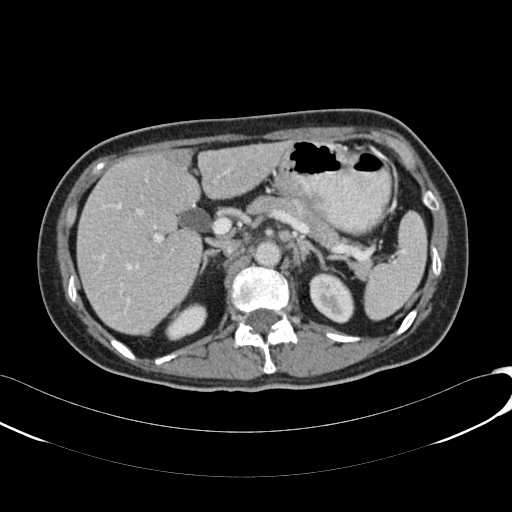
512x512 px. CT image. Abdomen. Segmented structures:
* liver: [198,143,291,197], [77,150,202,332]
* kidney: [169,307,204,338], [311,274,352,321]
* hepatic lesion: [165,154,187,165]